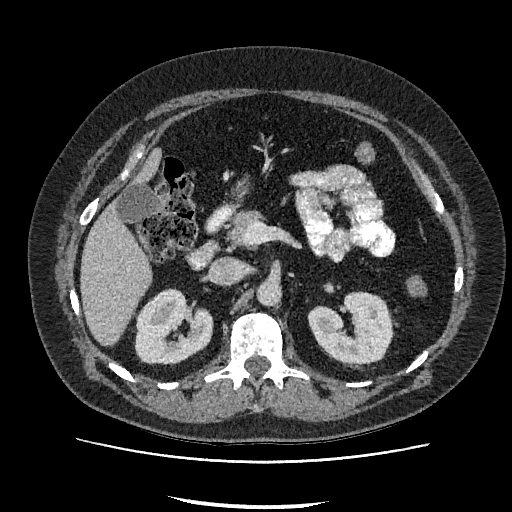

CT slice

kidney:
  - left=136, top=290, right=211, bottom=363
  - left=309, top=293, right=391, bottom=362
liver:
  - left=135, top=150, right=160, bottom=182
  - left=80, top=202, right=151, bottom=345